512x512. CT scan slice. Slice 31 of 47. Abdomen.
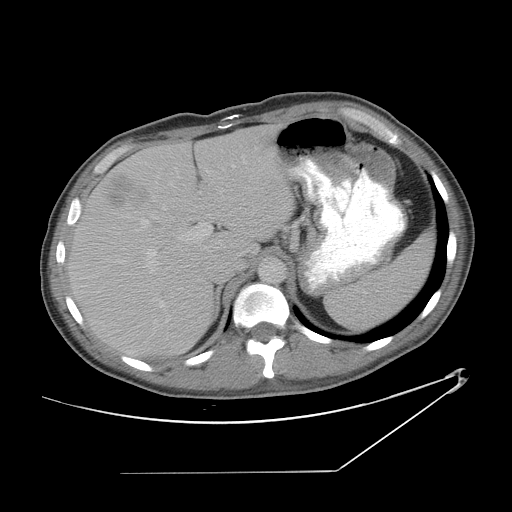
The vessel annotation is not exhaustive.
- hepatic vessel: (161, 204, 166, 210), (233, 165, 234, 167), (207, 171, 211, 173), (152, 195, 156, 201), (179, 223, 212, 243), (146, 249, 159, 271), (154, 298, 164, 306), (155, 170, 159, 178), (170, 183, 172, 184), (153, 216, 157, 218), (220, 190, 222, 192), (141, 220, 148, 226)
- liver tumor: (105, 176, 149, 210)